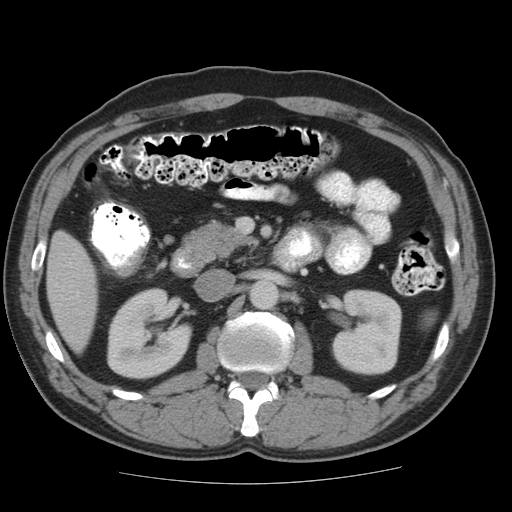
Image size 512x512, CT
Colon tumor: bounding box x1=116 y1=249 x2=143 y2=275.